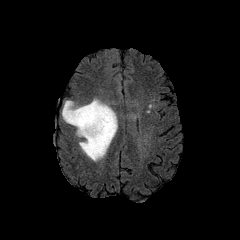
FLAIR MR image.
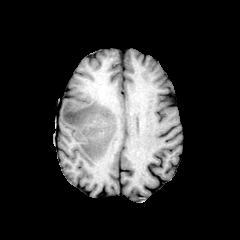
T1-weighted MR image.
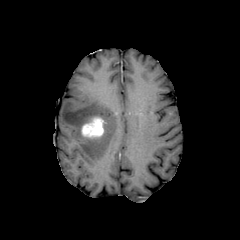
Same slice, post-contrast T1-weighted magnetic resonance.
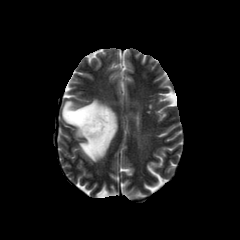
Same slice, T2-weighted magnetic resonance.
Non-enhancing tumor core: (x1=84, y1=114, x2=106, y2=129).
Edema: (x1=60, y1=98, x2=117, y2=162).
Enhancing tumor: (x1=82, y1=117, x2=104, y2=137).